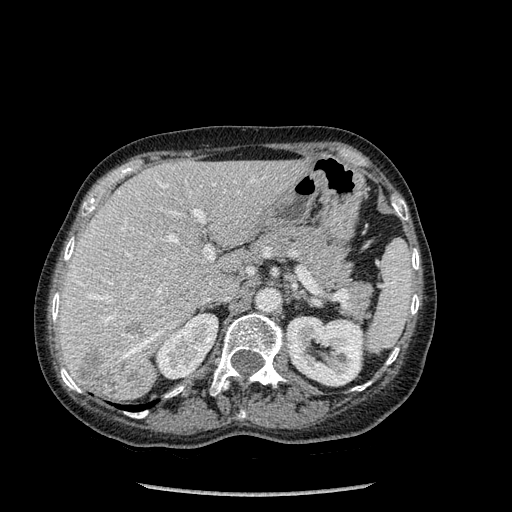

CT image
{"bone": ["bbox=[210, 313, 285, 395]", "bbox=[410, 294, 419, 314]", "bbox=[386, 347, 399, 364]", "bbox=[410, 248, 419, 269]", "bbox=[61, 368, 80, 392]", "bbox=[82, 203, 94, 216]", "bbox=[392, 198, 408, 220]", "bbox=[64, 237, 74, 260]", "bbox=[351, 382, 371, 390]", "bbox=[165, 386, 183, 397]", "bbox=[51, 292, 60, 321]", "bbox=[124, 410, 148, 418]"], "liver": ["bbox=[60, 160, 308, 400]"], "hepatic_lesion": ["bbox=[127, 370, 140, 385]", "bbox=[77, 348, 116, 392]", "bbox=[126, 324, 143, 334]"], "lung": ["bbox=[122, 404, 151, 411]"], "kidney": ["bbox=[287, 317, 362, 385]", "bbox=[157, 314, 217, 378]"]}